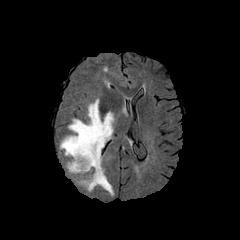
FLAIR MR.
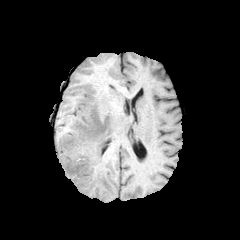
T1-weighted MR of the same slice.
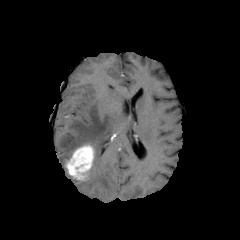
Post-contrast T1-weighted MRI of the same slice.
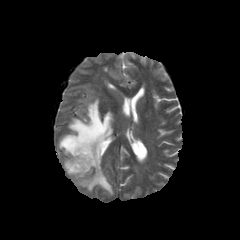
Same slice, T2-weighted MR.
Brain | 240x240
Annotated regions:
• enhancing tumor: 65 145 95 181
• edema: 59 99 113 194